Computed tomography

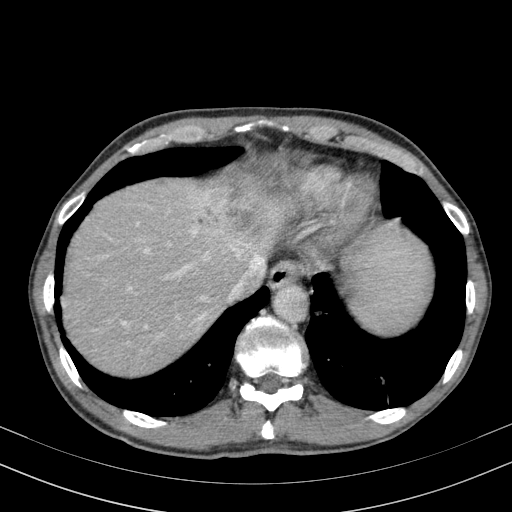
Findings:
* hepatic lesion: 230 208 252 230
* liver: 61 160 280 377